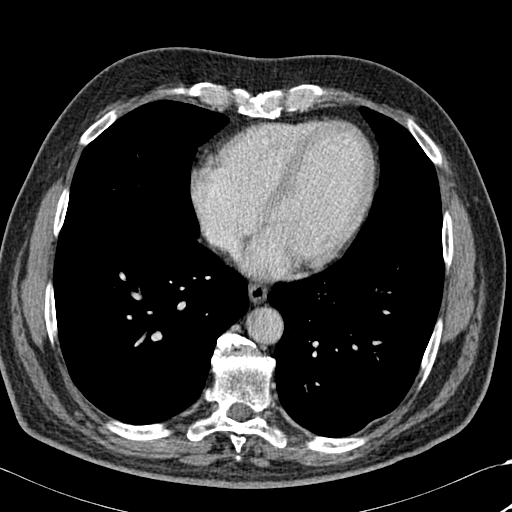 512x512, Computed tomography

bone:
  - 408,121,440,163
  - 45,286,56,338
  - 108,422,168,440
  - 422,323,441,376
  - 81,111,115,143
  - 308,437,363,452
  - 174,83,322,118
  - 187,333,285,451
  - 54,191,68,233
  - 442,213,452,264
lung:
  - 53,100,249,424
  - 267,106,444,437